Abdomen, CT slice

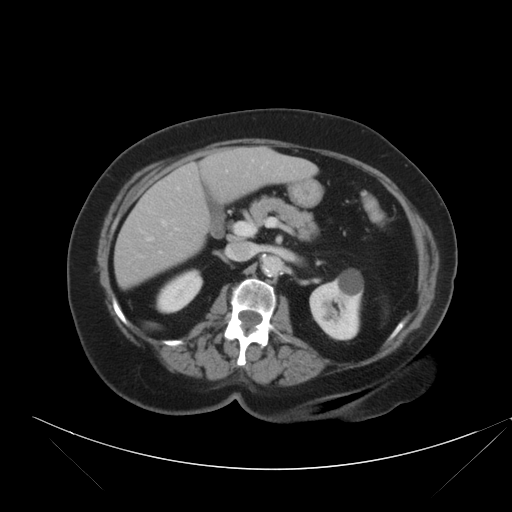

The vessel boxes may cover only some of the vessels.
* hepatic vessel: (left=146, top=236, right=153, bottom=241), (left=140, top=229, right=145, bottom=233), (left=175, top=228, right=178, bottom=230), (left=191, top=164, right=196, bottom=169), (left=251, top=159, right=253, bottom=161), (left=176, top=187, right=179, bottom=189), (left=139, top=256, right=142, bottom=257), (left=159, top=251, right=161, bottom=253), (left=170, top=233, right=172, bottom=235), (left=266, top=162, right=268, bottom=163), (left=161, top=220, right=166, bottom=226)